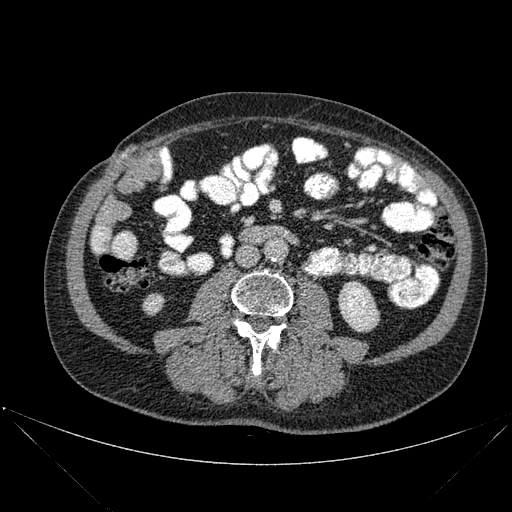
Abdomen | 512x512 px | CT slice
Kidney: bounding box [x1=144, y1=294, x2=163, y2=313], [x1=339, y1=282, x2=378, y2=331].
Bone: bounding box [x1=231, y1=270, x2=292, y2=315], [x1=231, y1=319, x2=285, y2=375].